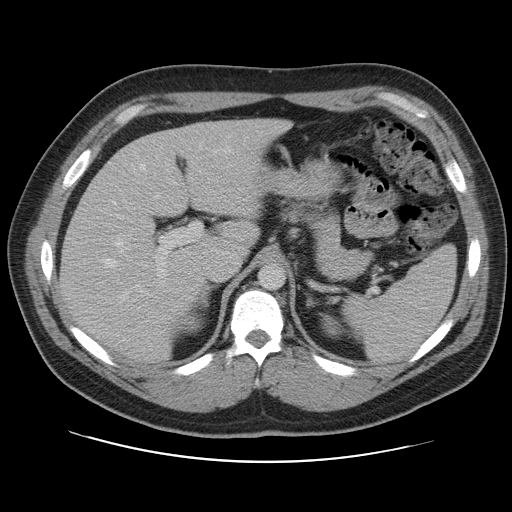
CT image

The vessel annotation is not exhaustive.
Largest 15 of 19 hepatic vessel regions — (114,236,122,246), (235,208,253,215), (239,195,247,202), (155,222,202,265), (149,223,154,232), (232,234,242,240), (190,177,192,180), (126,245,130,249), (186,189,195,193), (224,222,242,228), (223,232,228,237), (104,259,114,267), (121,292,127,299), (238,246,245,252), (246,223,250,227).